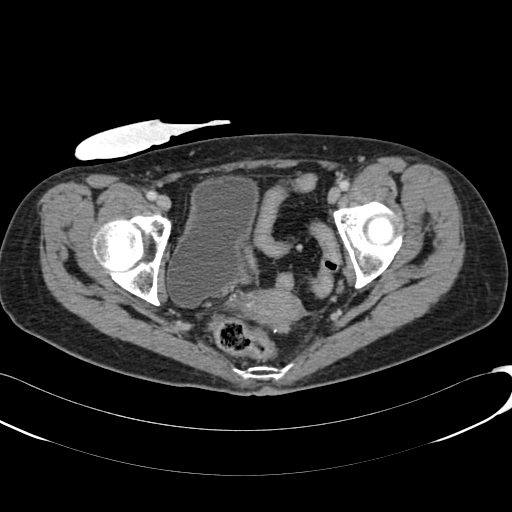 CT slice | 512x512 px | Lower abdomen
urinary bladder: bbox(165, 176, 264, 308)